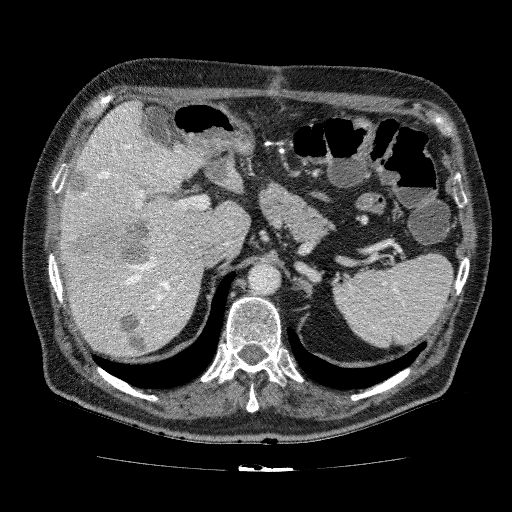
CT slice.
Hepatic lesion — [138,143,155,166], [60,213,153,283], [118,312,149,356], [68,166,89,196], [179,215,194,219], [191,141,234,183].
Liver — [216,166,244,193], [58,100,250,357].